FLAIR MR.
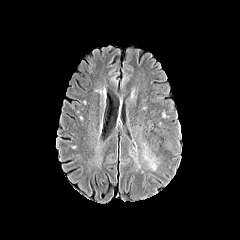
T1-weighted MR.
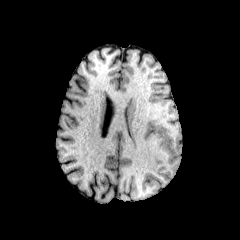
Post-contrast T1-weighted MR image.
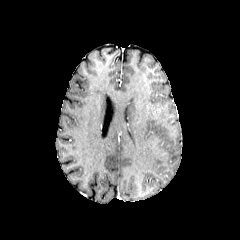
T2-weighted MR.
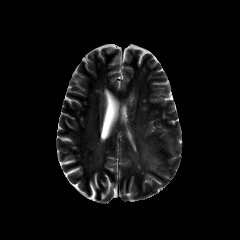
Brain; 240x240 px
edema:
  - left=143, top=154, right=156, bottom=169